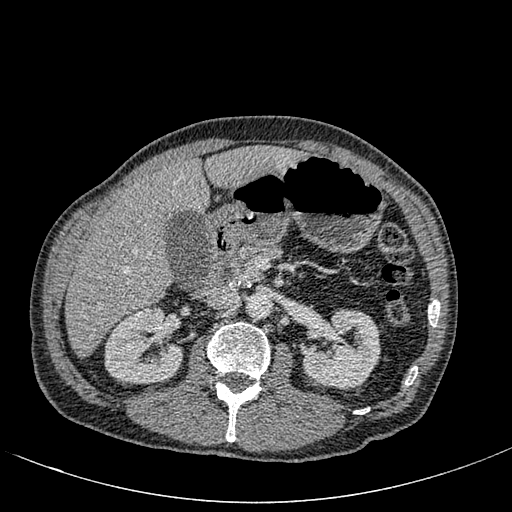

CT slice
Segmented structures:
* liver: [206,146,303,188], [66,159,209,357]
* kidney: [105,307,182,383], [300,308,379,388]